FLAIR MR image.
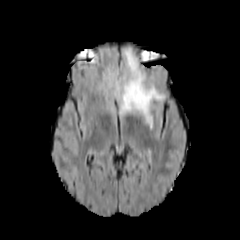
T1-weighted MR image.
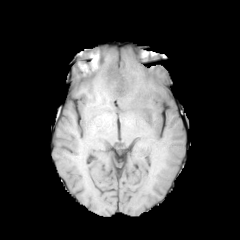
Post-contrast T1-weighted MRI.
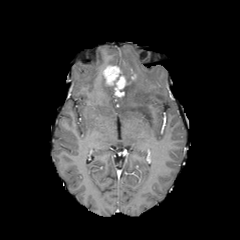
T2-weighted MR image.
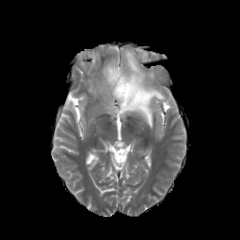
Image size 240x240
The enhancing tumor appears at <bbox>102, 65, 129, 97</bbox>. 2 edema regions appear at <bbox>96, 78, 106, 88</bbox>, <bbox>117, 48, 165, 128</bbox>. The non-enhancing tumor core lies within <bbox>120, 85, 129, 98</bbox>.